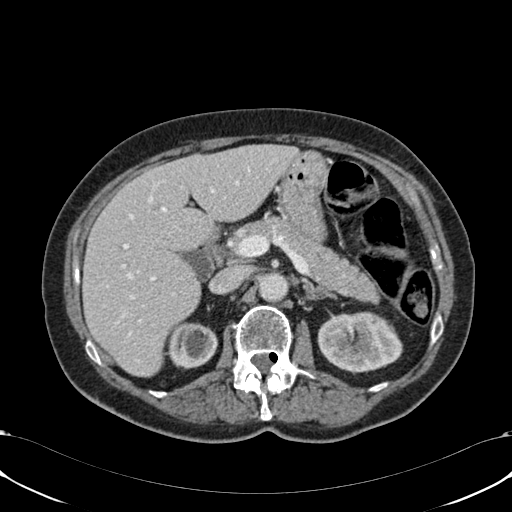

CT. Abdomen.

{
  "kidney": [
    "[x1=318, y1=313, x2=401, y2=370]",
    "[x1=168, y1=319, x2=216, y2=367]"
  ],
  "liver": [
    "[x1=83, y1=144, x2=299, y2=376]"
  ]
}